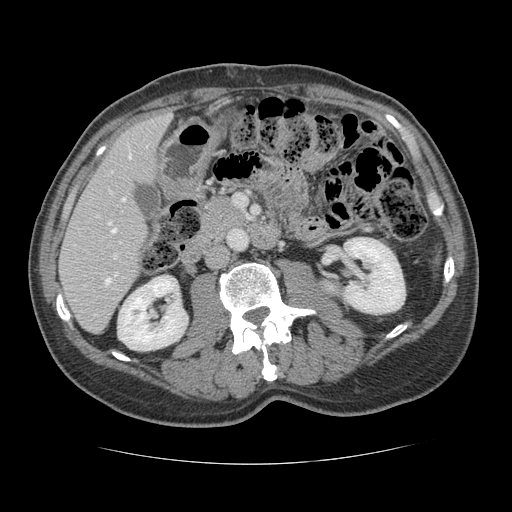
CT image; Image size 512x512
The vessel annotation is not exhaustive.
{
  "hepatic_vessel": [
    "x1=105, y1=278, x2=110, y2=283",
    "x1=113, y1=254, x2=116, y2=257",
    "x1=112, y1=228, x2=116, y2=232",
    "x1=115, y1=272, x2=117, y2=275",
    "x1=122, y1=198, x2=125, y2=200",
    "x1=128, y1=149, x2=131, y2=158",
    "x1=108, y1=222, x2=110, y2=223"
  ]
}